Image width 487 mm | Slice 69/91 | Computed tomography

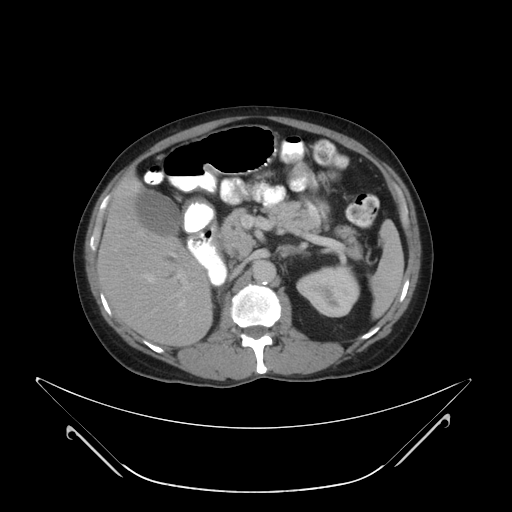

Pancreas — region(218, 208, 255, 259); region(264, 200, 362, 255).